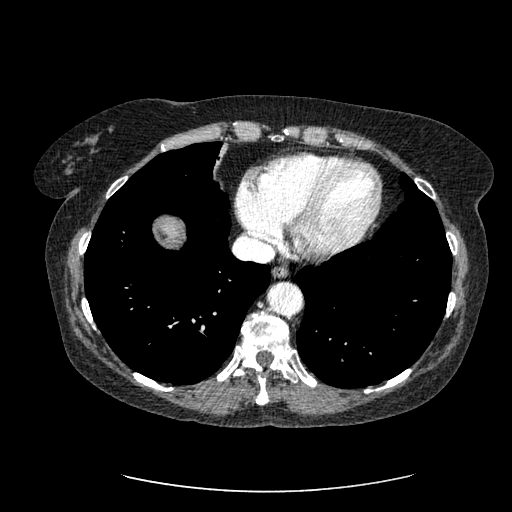
Abdomen, CT image
Liver: box=[156, 216, 183, 248].